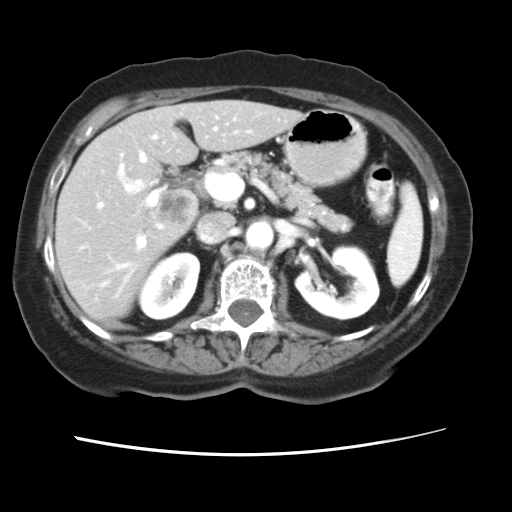
CT image. Liver. 512x512. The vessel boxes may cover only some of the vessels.
Liver tumor — 161,194,193,224.
Hepatic vessel — 157,225,162,228; 100,281,108,287; 152,134,157,138; 136,234,146,250; 139,152,146,163; 214,128,216,130; 120,153,122,156; 80,246,88,249; 216,116,218,118; 115,263,133,297; 97,203,102,208; 248,131,251,132; 119,164,123,173; 234,131,237,133.